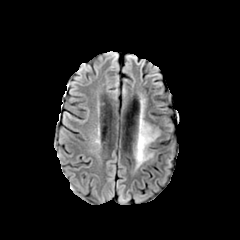
FLAIR magnetic resonance.
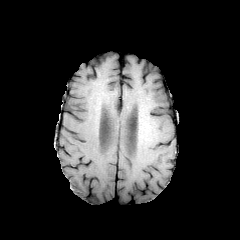
T1-weighted MRI of the same slice.
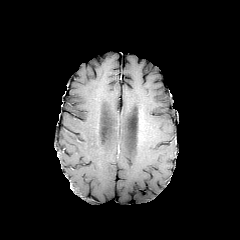
Same slice, post-contrast T1-weighted MR.
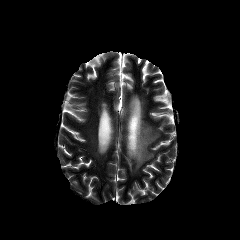
Same slice, T2-weighted MRI.
Brain. 240x240 px.
<segmentation>
  <edema><box>133,114,158,167</box></edema>
</segmentation>